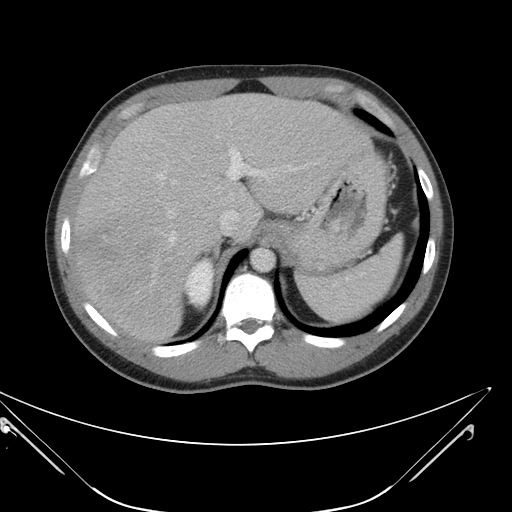

CT
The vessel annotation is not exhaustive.
hepatic vessel: rect(286, 165, 306, 171); rect(219, 210, 239, 233); rect(168, 211, 172, 213); rect(173, 180, 176, 183); rect(169, 231, 175, 242); rect(157, 171, 165, 179); rect(227, 148, 272, 180) | liver tumor: rect(76, 217, 155, 292)